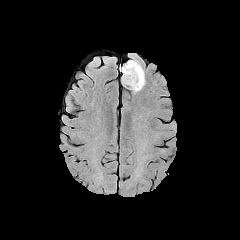
FLAIR MR.
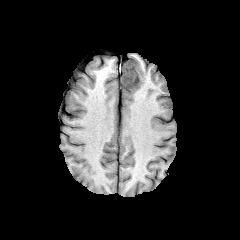
T1-weighted MR.
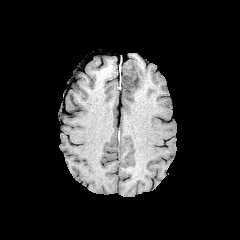
Post-contrast T1-weighted magnetic resonance.
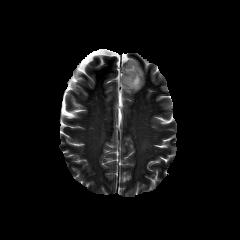
T2-weighted MR image.
Brain
edema:
  - {"x1": 130, "y1": 66, "x2": 145, "y2": 92}
non-enhancing_tumor_core:
  - {"x1": 121, "y1": 60, "x2": 141, "y2": 89}